CT slice, Abdomen

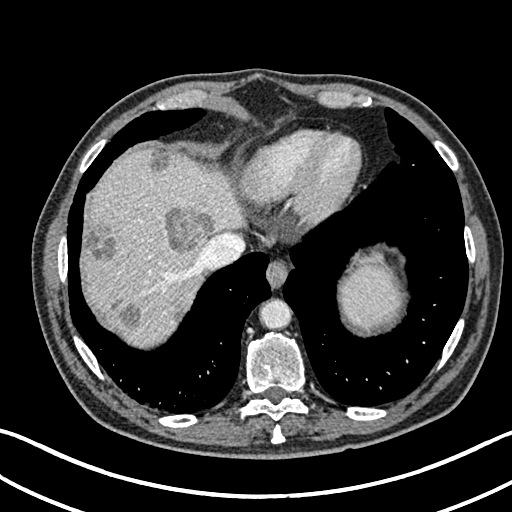 5 focal liver lesion regions are located at x1=86 y1=225 x2=113 y2=259, x1=119 y1=303 x2=140 y2=329, x1=110 y1=297 x2=121 y2=308, x1=166 y1=209 x2=212 y2=253, x1=148 y1=150 x2=168 y2=171. 2 liver regions appear at x1=360 y1=253 x2=382 y2=263, x1=81 y1=148 x2=243 y2=345.